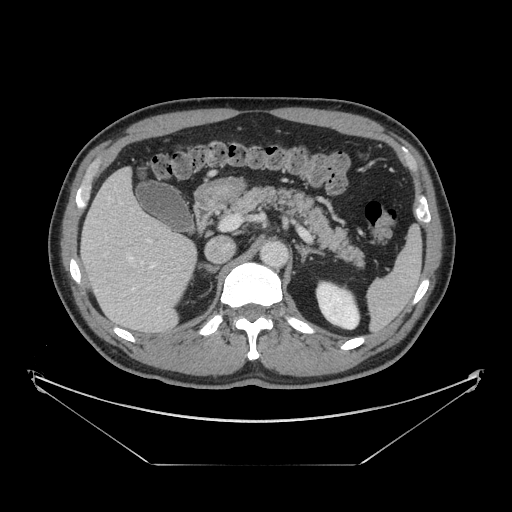

Computed tomography

<segmentation>
  <pancreas>(left=229, top=187, right=365, bottom=267)</pancreas>
</segmentation>